CT slice, 512x512 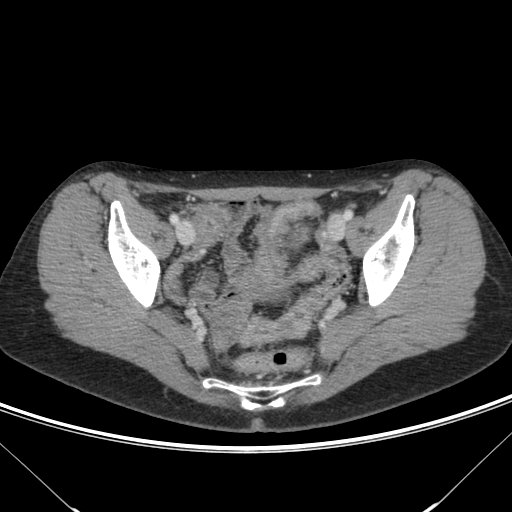
colon tumor: x1=239, y1=305, x2=311, y2=347